FLAIR magnetic resonance.
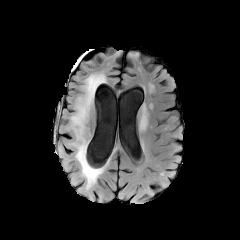
T1-weighted magnetic resonance.
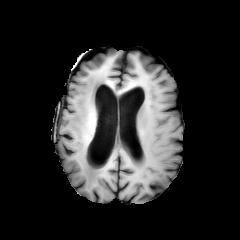
Post-contrast T1-weighted MR.
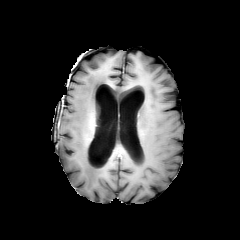
T2-weighted MR image.
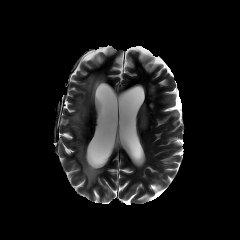
240x240.
Edema — (75,143,103,189), (71,74,104,125).